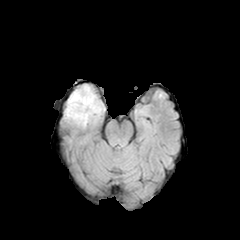
FLAIR MR.
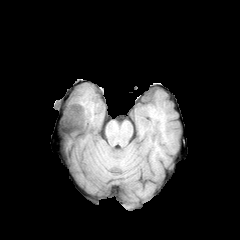
T1-weighted MRI.
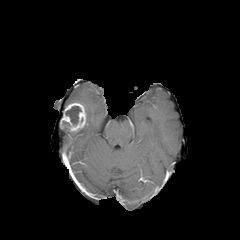
Same slice, post-contrast T1-weighted magnetic resonance.
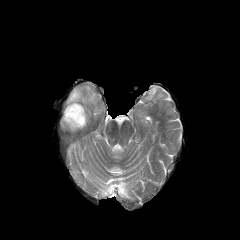
T2-weighted MR image.
The non-enhancing tumor core is bounded by box(66, 106, 80, 124). The enhancing tumor is at box(60, 102, 87, 132). The edema lies within box(67, 84, 105, 124).